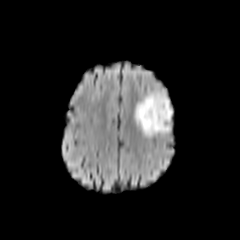
FLAIR MR.
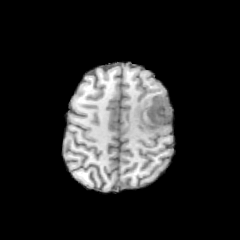
T1-weighted MRI of the same slice.
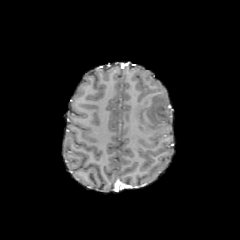
Same slice, post-contrast T1-weighted MRI.
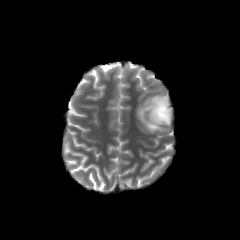
T2-weighted MR image.
Findings:
• edema: (x1=133, y1=88, x2=173, y2=136)
• non-enhancing tumor core: (x1=146, y1=95, x2=171, y2=128)